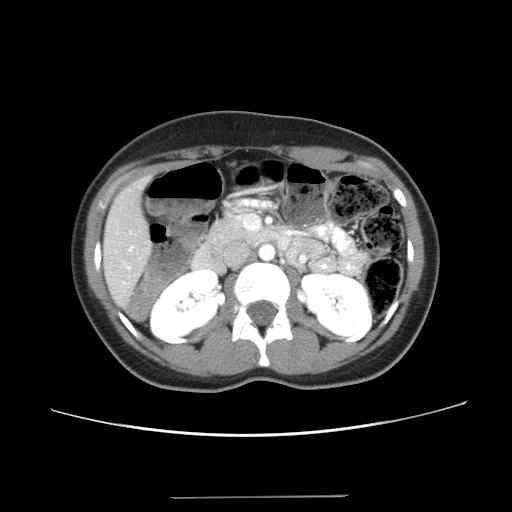
CT. Liver.

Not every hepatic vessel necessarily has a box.
hepatic vessel: x1=128, y1=266, x2=130, y2=269; x1=130, y1=246, x2=133, y2=250